FLAIR MR.
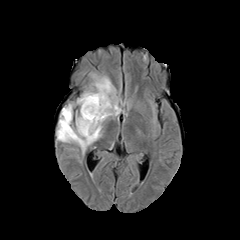
T1-weighted MRI.
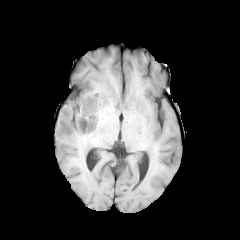
Post-contrast T1-weighted MRI.
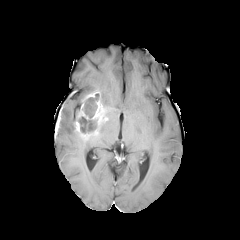
T2-weighted magnetic resonance.
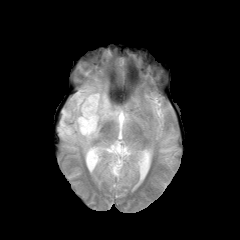
240x240 | Head
The non-enhancing tumor core appears at 74 94 108 133. 2 edema regions are bounded by 57 96 103 154, 80 73 125 119. 3 enhancing tumor regions appear at 80 91 100 119, 74 121 98 140, 91 99 109 124.